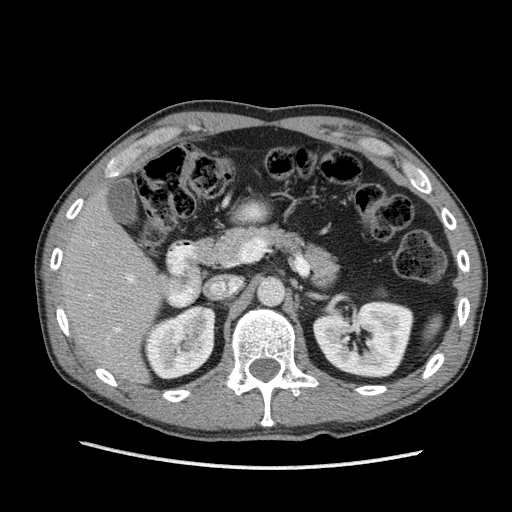 CT image
The liver is located at (left=57, top=185, right=173, bottom=386). 2 kidney regions are located at (left=147, top=307, right=213, bottom=377), (left=314, top=303, right=411, bottom=376).